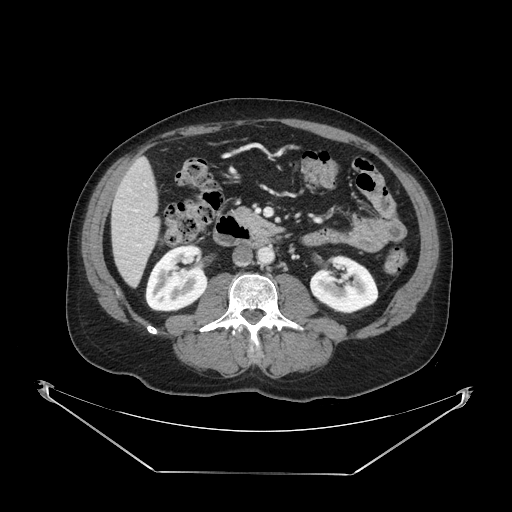
Abdomen, CT scan slice
Pancreas: (x1=230, y1=206, x2=280, y2=236).